Slice 107/134, CT slice, Image size 512x512 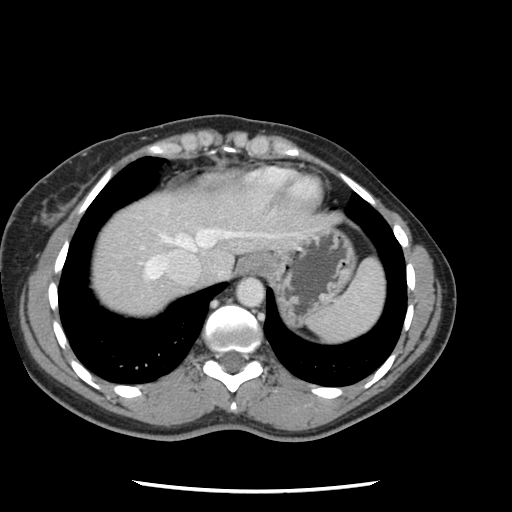

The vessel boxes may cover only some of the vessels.
- hepatic vessel: (160,229,252,249), (144,255,164,278)